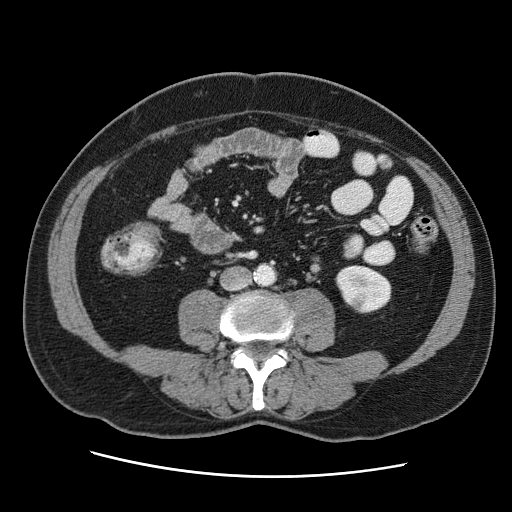 512x512. CT slice. Colon tumor: <box>133,222,158,241</box>.